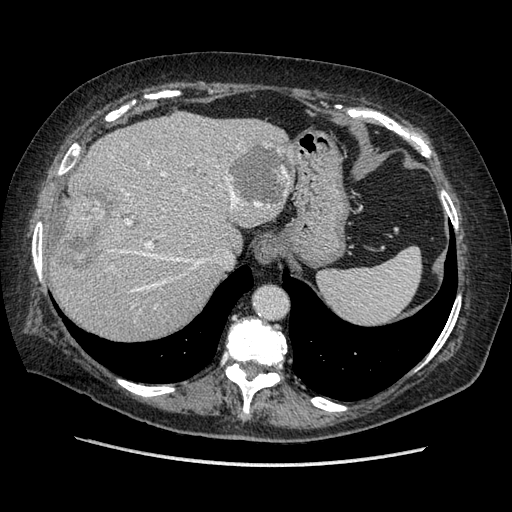
512x512 px | Abdomen | Computed tomography

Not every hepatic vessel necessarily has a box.
<segmentation>
  <hepatic_vessel><box>163,172,165,174</box>, <box>177,258,179,259</box>, <box>184,187,184,190</box>, <box>192,260,201,264</box>, <box>135,284,154,290</box>, <box>230,189,235,207</box>, <box>145,242,151,246</box>, <box>161,281,162,282</box>, <box>126,219,131,223</box>, <box>122,249,126,250</box>, <box>126,193,128,194</box></hepatic_vessel>
  <liver_tumor><box>65,192,117,268</box></liver_tumor>
</segmentation>